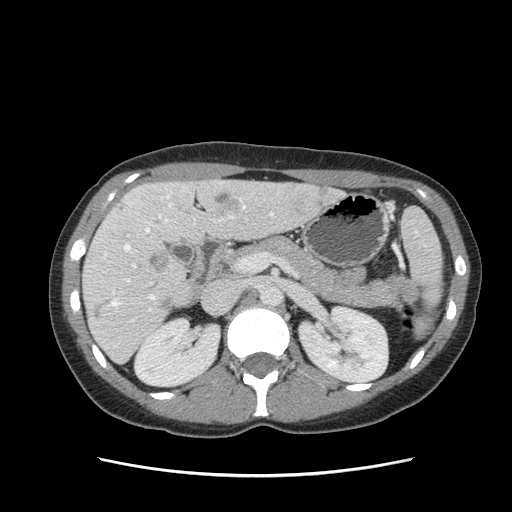 CT
Pancreas: bbox(224, 236, 408, 308).
Pancreatic tumor: bbox(385, 277, 417, 305).